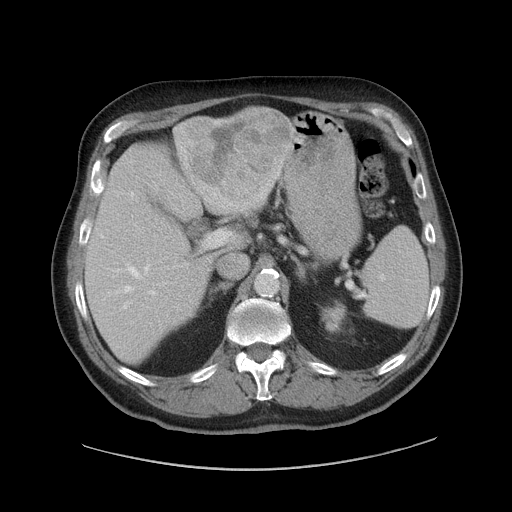

Computed tomography. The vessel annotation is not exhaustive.
Liver tumor: bounding box 182,109,292,205.
Hepatic vessel: bounding box 127,263,137,276; 144,264,149,272; 123,303,127,308; 148,291,154,293; 125,286,130,292; 131,193,132,195; 185,263,187,264.